Slice 480 of 836, CT slice, 512x512 px, Abdomen 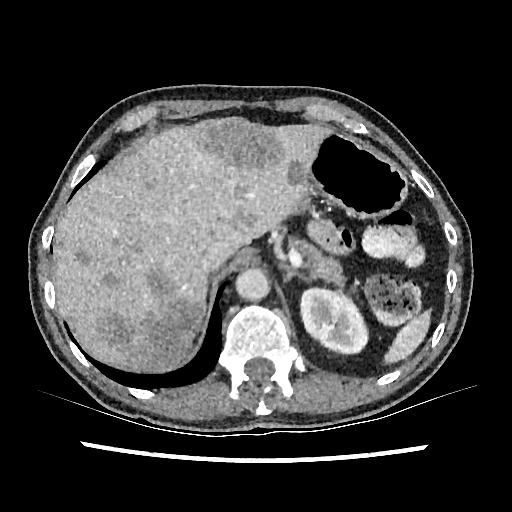 Liver — region(56, 123, 329, 369); region(185, 330, 197, 354).
Hepatic lesion — region(233, 187, 245, 198); region(199, 120, 281, 170); region(129, 242, 139, 251); region(238, 214, 254, 225); region(95, 270, 201, 369); region(75, 248, 91, 265); region(101, 272, 123, 287); region(132, 214, 141, 223); region(143, 178, 157, 189); region(287, 159, 308, 185).
Kidney — region(301, 289, 367, 353).